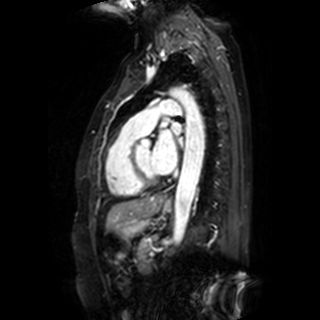

MRI slice
left atrium: (left=152, top=130, right=177, bottom=174), (left=172, top=122, right=181, bottom=135)